Head | Image size 240x240 | Slice 102/155
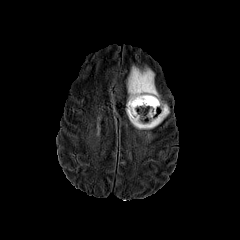
FLAIR MR.
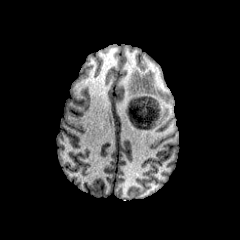
T1-weighted magnetic resonance of the same slice.
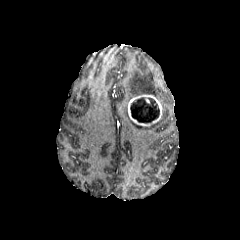
Post-contrast T1-weighted MR of the same slice.
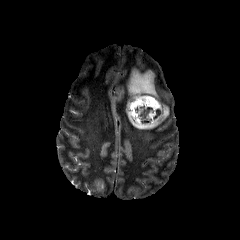
T2-weighted MR image.
The enhancing tumor is located at box(128, 95, 162, 126). The non-enhancing tumor core is at box(130, 97, 159, 122). 2 edema regions are bounded by box(126, 66, 159, 106); box(129, 99, 169, 129).